Brain, Slice index 98, 240x240 px
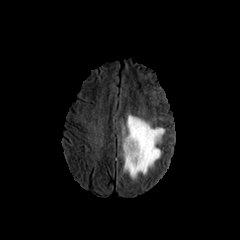
FLAIR MR.
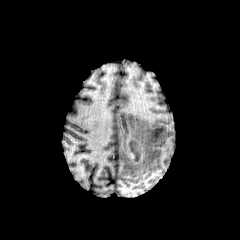
T1-weighted MRI.
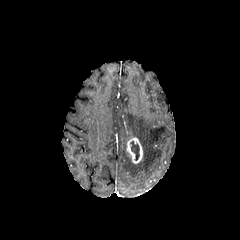
Same slice, post-contrast T1-weighted MR.
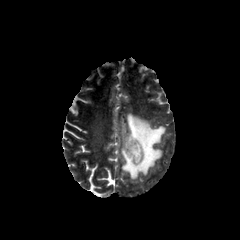
T2-weighted magnetic resonance.
The edema appears at <bbox>119, 113, 164, 182</bbox>. The non-enhancing tumor core is at <bbox>130, 141, 140, 160</bbox>. The enhancing tumor lies within <bbox>127, 138, 142, 162</bbox>.